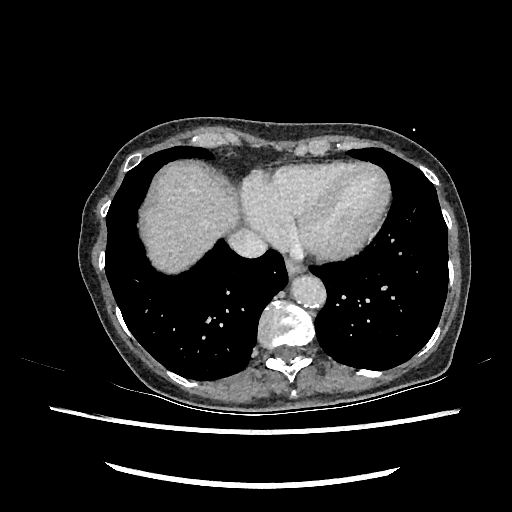

CT image. Liver.

{"liver": ["<box>143,165,237,271</box>"]}